Image width 328 mm | Slice 49/124 | CT

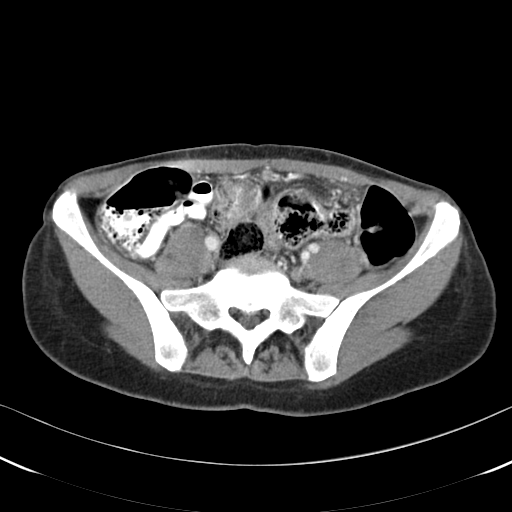

Colon tumor: bounding box <bbox>224, 178, 257, 226</bbox>.